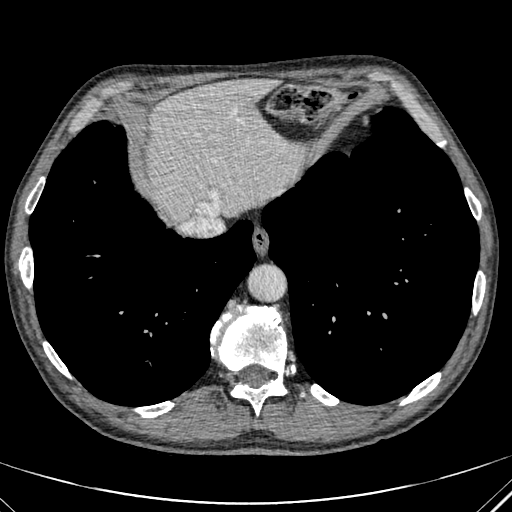 CT image, 512x512
Annotated regions:
* liver: 149 79 291 218